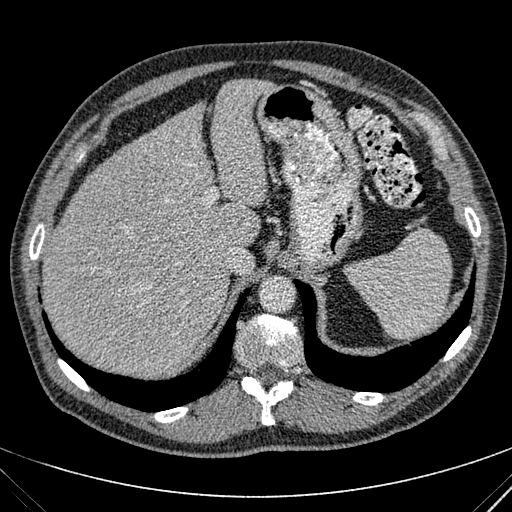 Image size 512x512; Liver; CT
The liver appears at 43:79:273:374.